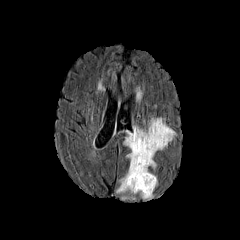
FLAIR MR image.
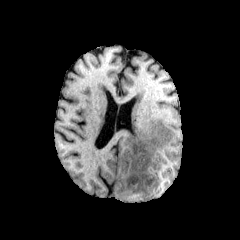
Same slice, T1-weighted MRI.
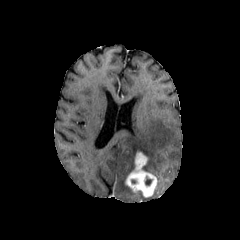
Post-contrast T1-weighted MRI of the same slice.
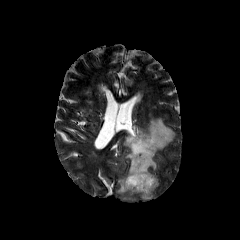
T2-weighted MRI.
Image size 240x240
The enhancing tumor is located at (125, 152, 157, 197). The non-enhancing tumor core appears at (145, 177, 152, 185). 2 edema regions are located at (137, 190, 153, 199), (116, 117, 176, 199).